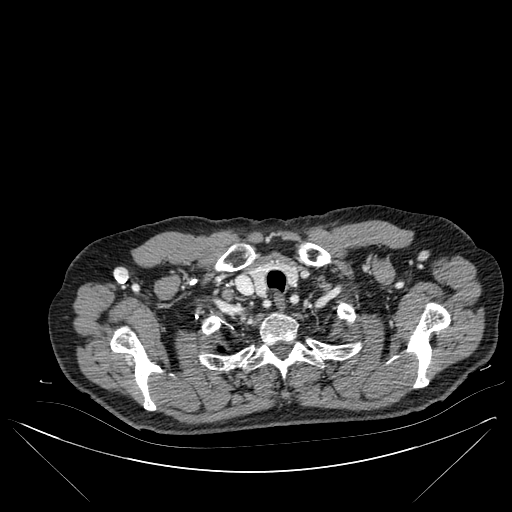 CT
Bone: bbox(299, 243, 330, 266); bbox(199, 314, 361, 377); bbox(215, 244, 255, 271); bbox(337, 303, 355, 321); bbox(202, 316, 220, 334); bbox(110, 327, 162, 410); bbox(407, 303, 450, 387).